CT slice

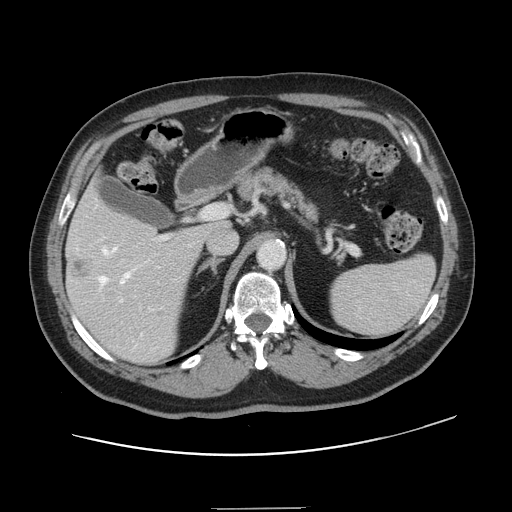
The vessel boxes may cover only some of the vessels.
4 hepatic vessel regions are located at (left=161, top=236, right=168, bottom=238), (left=100, top=277, right=106, bottom=285), (left=103, top=247, right=116, bottom=255), (left=121, top=273, right=129, bottom=283). The liver tumor lies within (left=70, top=257, right=90, bottom=279).